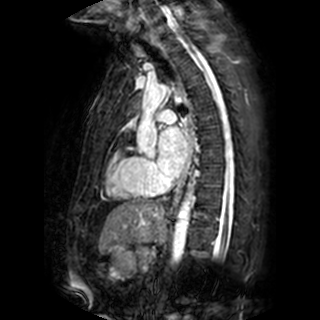

MR image | Heart | 320x320
• left atrium: {"x1": 158, "y1": 126, "x2": 186, "y2": 176}